FLAIR MR.
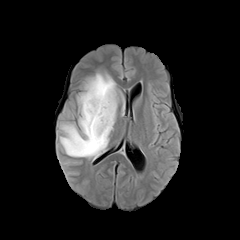
T1-weighted MR image.
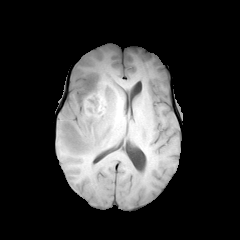
Post-contrast T1-weighted MR.
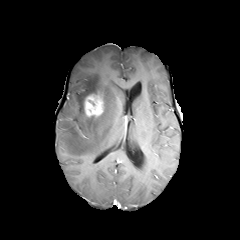
T2-weighted MR.
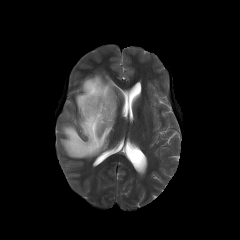
Brain
Enhancing tumor at (x1=85, y1=99, x2=102, y2=115).
Edema at (x1=59, y1=73, x2=118, y2=160), (x1=62, y1=109, x2=73, y2=118).
Non-enhancing tumor core at (x1=87, y1=96, x2=101, y2=106).